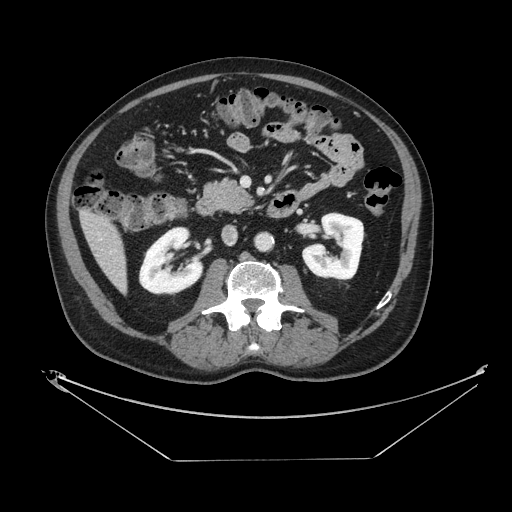 CT slice.

Annotated regions:
* pancreas: 205:179:253:213